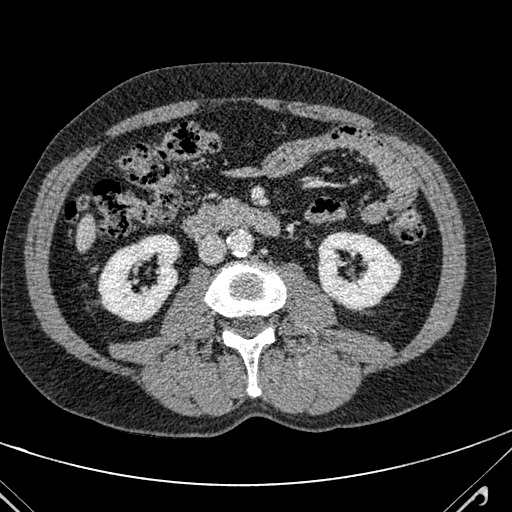

512x512 px. Computed tomography. Liver.
Segmented structures:
• liver: region(76, 215, 94, 250)